Slice 69 of 155, 240x240 px, Head
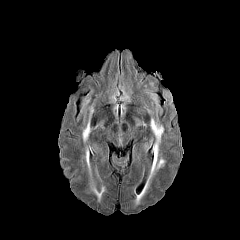
FLAIR MR image.
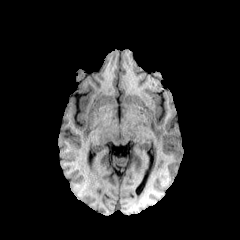
T1-weighted MR image.
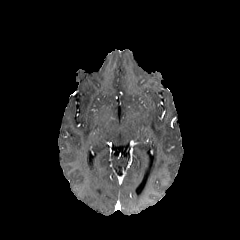
Post-contrast T1-weighted magnetic resonance of the same slice.
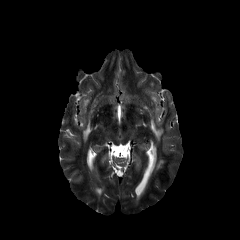
T2-weighted magnetic resonance of the same slice.
<segmentation>
  <edema>left=85, top=148, right=90, bottom=174; left=134, top=118, right=163, bottom=203; left=82, top=107, right=93, bottom=142; left=91, top=186, right=104, bottom=201</edema>
</segmentation>